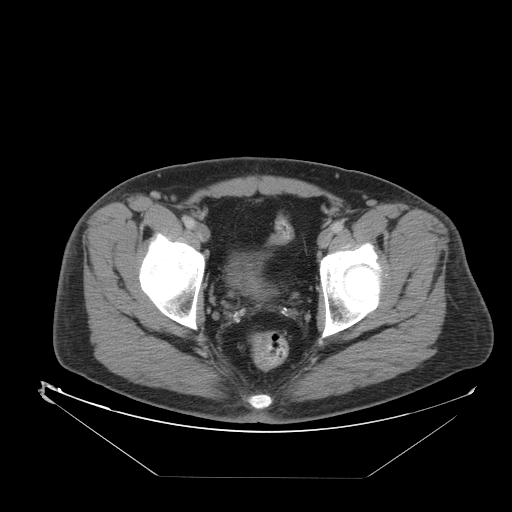

Computed tomography

Segmented structures:
* colon tumor: 269, 231, 284, 245